Abdomen; Slice 82 of 134; Image width 403 mm; Computed tomography 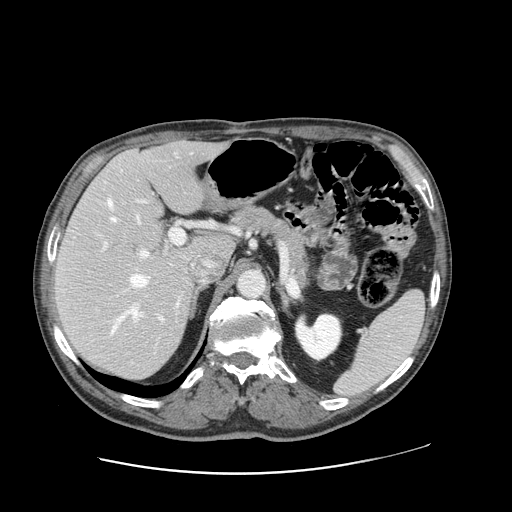 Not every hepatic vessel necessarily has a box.
Segmented structures:
* hepatic vessel: (x1=140, y1=251, x2=148, y2=257), (x1=103, y1=242, x2=106, y2=249), (x1=130, y1=274, x2=148, y2=286), (x1=108, y1=200, x2=112, y2=206), (x1=111, y1=218, x2=115, y2=221), (x1=137, y1=216, x2=140, y2=222), (x1=159, y1=316, x2=162, y2=319), (x1=138, y1=200, x2=144, y2=202), (x1=110, y1=308, x2=142, y2=335)